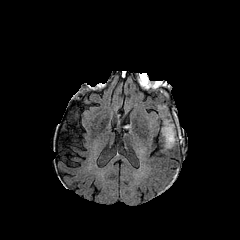
FLAIR MRI.
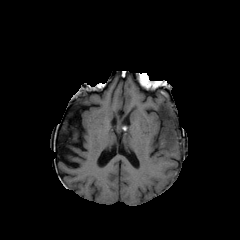
T1-weighted MRI.
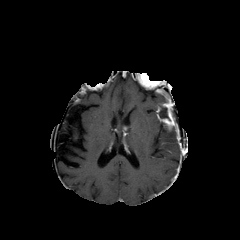
Post-contrast T1-weighted magnetic resonance.
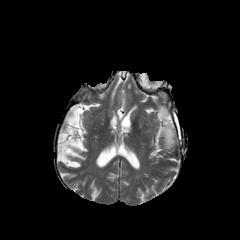
Same slice, T2-weighted MR image.
Head. 240x240.
non-enhancing tumor core: l=140, t=76, r=155, b=89; l=163, t=94, r=173, b=111; l=161, t=120, r=179, b=139; l=158, t=104, r=168, b=118 | edema: l=158, t=124, r=177, b=150 | enhancing tumor: l=158, t=104, r=178, b=131